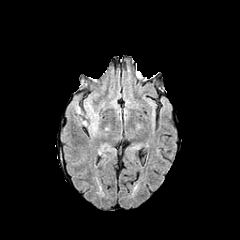
FLAIR MRI.
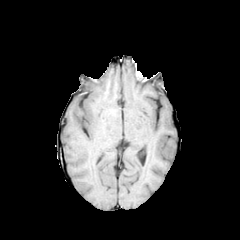
Same slice, T1-weighted MR.
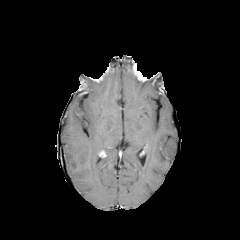
Post-contrast T1-weighted MR image.
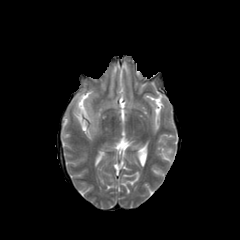
T2-weighted magnetic resonance.
240x240 px.
{"edema": ["<box>74,104,98,133</box>"]}